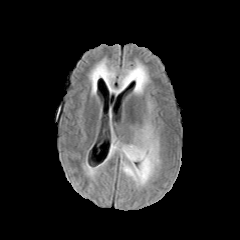
FLAIR magnetic resonance.
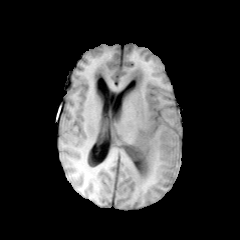
T1-weighted magnetic resonance.
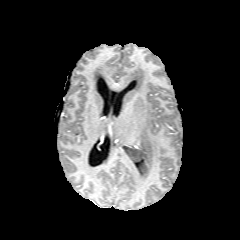
Post-contrast T1-weighted MR.
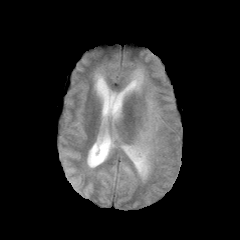
T2-weighted MR.
Brain | 240x240
edema: x1=107, y1=101, x2=159, y2=185; x1=91, y1=66, x2=108, y2=86; x1=112, y1=61, x2=149, y2=95 | non-enhancing tumor core: x1=122, y1=141, x2=148, y2=178